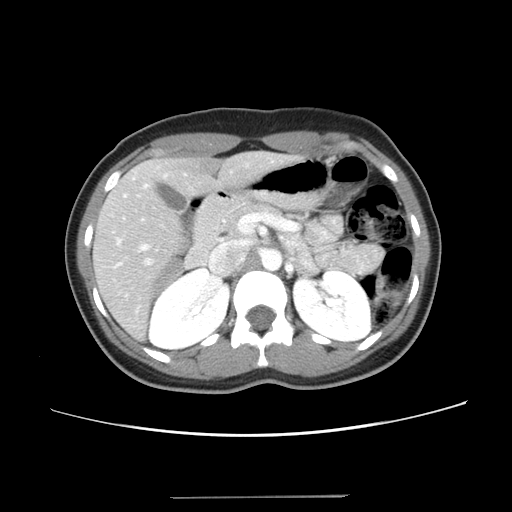

CT image, Image size 512x512, Abdomen
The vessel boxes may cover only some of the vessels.
11 hepatic vessel regions are bounded by (left=145, top=260, right=152, bottom=264), (left=142, top=218, right=144, bottom=220), (left=144, top=185, right=148, bottom=188), (left=164, top=174, right=167, bottom=178), (left=124, top=195, right=127, bottom=197), (left=141, top=245, right=149, bottom=250), (left=161, top=225, right=163, bottom=226), (left=138, top=195, right=140, bottom=196), (left=123, top=217, right=125, bottom=219), (left=117, top=239, right=121, bottom=244), (left=115, top=263, right=121, bottom=268). The liver tumor appears at (left=201, top=161, right=219, bottom=174).